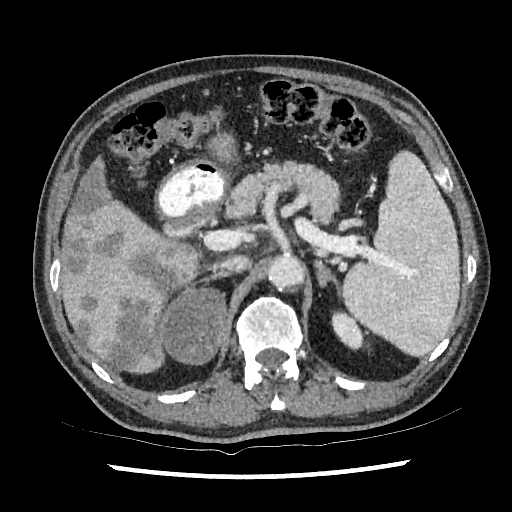

Abdomen. CT scan slice.

- liver lesion: bbox(80, 294, 99, 312); bbox(63, 159, 126, 277); bbox(129, 243, 187, 294); bbox(105, 295, 161, 369); bbox(74, 319, 93, 345)
- kidney: bbox(332, 314, 361, 347)
- liver: bbox(60, 193, 199, 372)